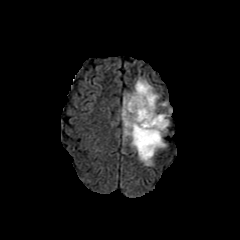
FLAIR MR image.
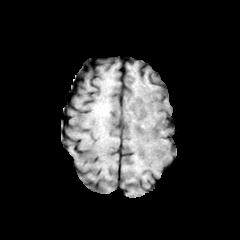
Same slice, T1-weighted MRI.
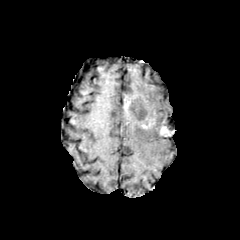
Post-contrast T1-weighted MR of the same slice.
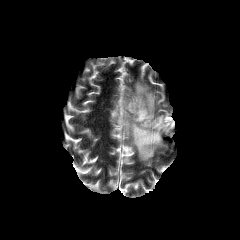
T2-weighted magnetic resonance.
Image size 240x240
{
  "non-enhancing_tumor_core": [
    "<bbox>122, 98, 134, 117</bbox>",
    "<bbox>132, 107, 155, 128</bbox>"
  ],
  "edema": [
    "<bbox>120, 78, 170, 165</bbox>"
  ]
}